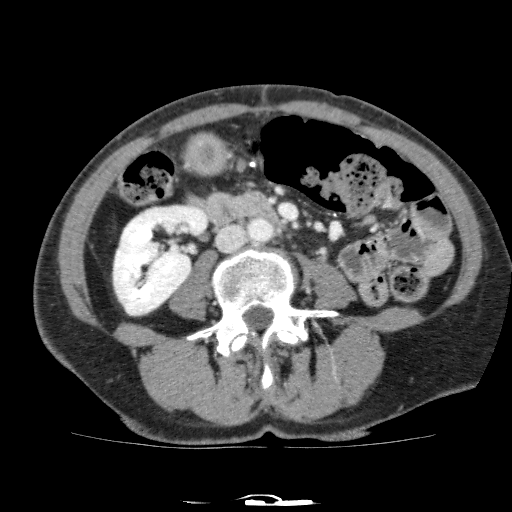

CT image; 512x512; Abdomen
kidney:
  - left=113, top=206, right=206, bottom=314